Slice 99 of 155 | Head | 240x240 px
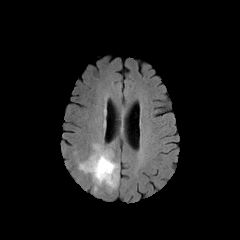
FLAIR MR.
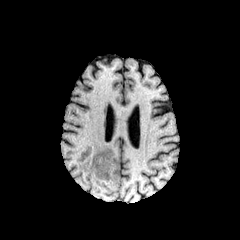
T1-weighted magnetic resonance.
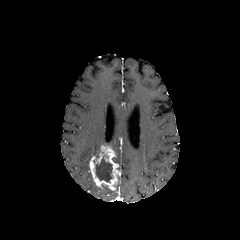
Post-contrast T1-weighted magnetic resonance.
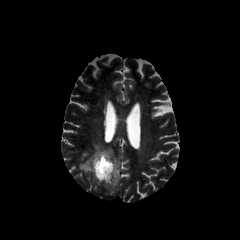
T2-weighted magnetic resonance of the same slice.
Edema: (x1=77, y1=142, x2=100, y2=174).
Non-enhancing tumor core: (x1=94, y1=154, x2=112, y2=183).
Enhancing tumor: (x1=88, y1=144, x2=120, y2=190).